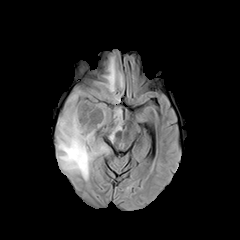
FLAIR MR image.
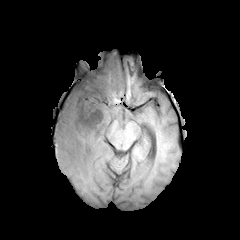
Same slice, T1-weighted MR image.
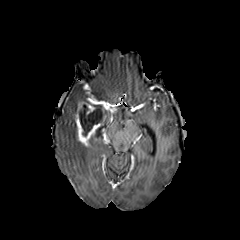
Post-contrast T1-weighted magnetic resonance.
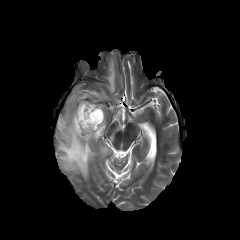
T2-weighted MRI of the same slice.
Brain
enhancing tumor: [82, 99, 97, 114], [74, 109, 101, 146] | non-enhancing tumor core: [74, 95, 109, 135] | edema: [89, 91, 106, 99], [57, 92, 111, 179], [100, 59, 123, 104], [110, 108, 121, 140]